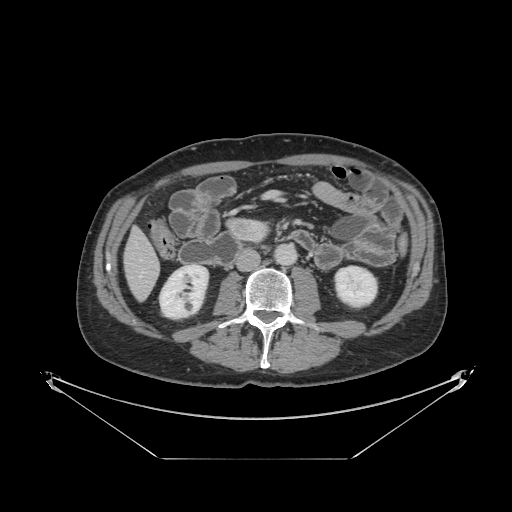
CT image

Pancreatic tumor — rect(226, 217, 268, 241).